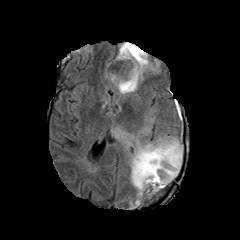
FLAIR magnetic resonance.
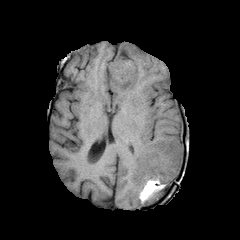
Same slice, T1-weighted MR.
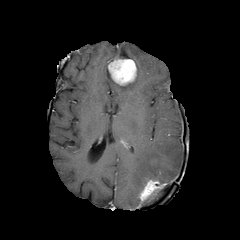
Post-contrast T1-weighted MR.
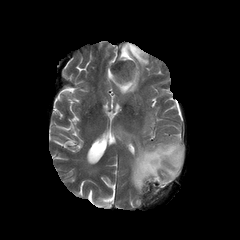
T2-weighted magnetic resonance.
240x240 px.
2 enhancing tumor regions are bounded by (140, 180, 165, 199), (111, 58, 137, 85). The non-enhancing tumor core is located at (108, 50, 131, 75). 2 edema regions appear at (115, 42, 153, 95), (130, 135, 183, 193).